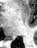 Medial temporal lobe. MRI slice.
posterior hippocampus: (left=8, top=38, right=14, bottom=40)